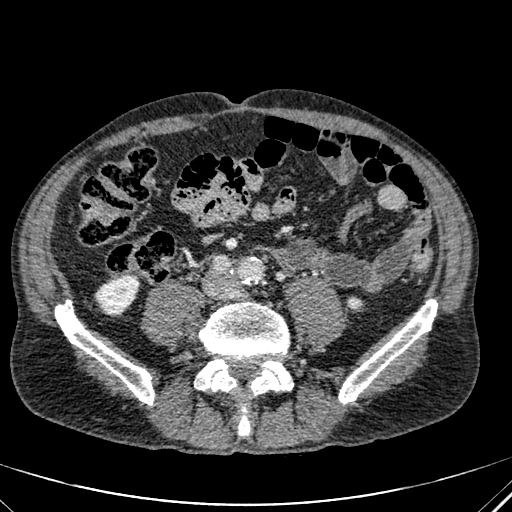 Abdomen. Image size 512x512. Computed tomography.
2 kidney regions are located at 97, 276, 138, 313; 349, 299, 358, 307.